Computed tomography | Field of view 477 mm wide, 3.00 mm slice spacing 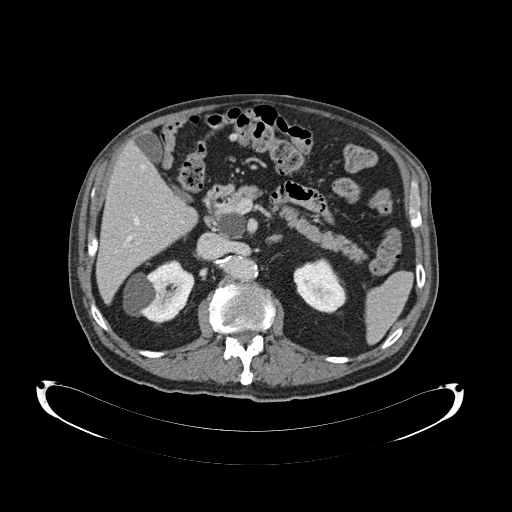 Pancreatic tumor = region(217, 212, 244, 237).
Pancreas = region(214, 185, 368, 263).